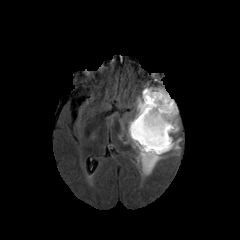
FLAIR MR.
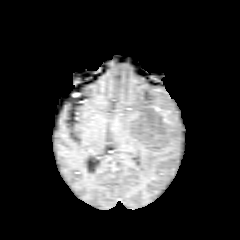
T1-weighted MRI.
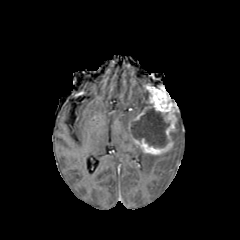
Post-contrast T1-weighted magnetic resonance of the same slice.
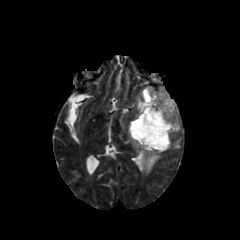
T2-weighted MR.
Brain.
Edema = [171,122,182,151], [137,147,164,174], [134,89,144,116].
Non-enhancing tumor core = [130,108,169,147], [141,91,151,110].
Enhancing tumor = [129,85,178,155].